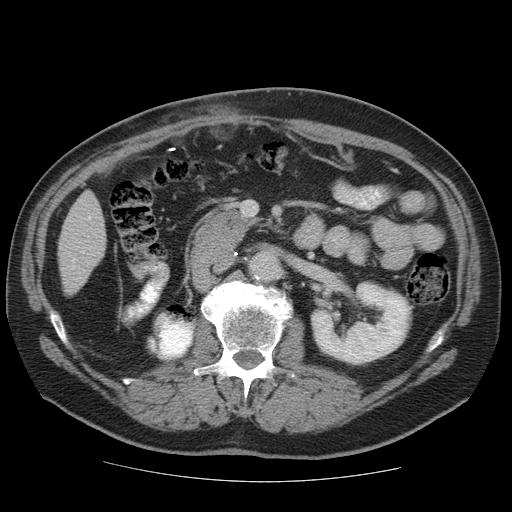

512x512 px | CT slice | Abdomen
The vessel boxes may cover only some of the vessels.
Hepatic vessel = rect(72, 266, 74, 267); rect(88, 217, 89, 219).